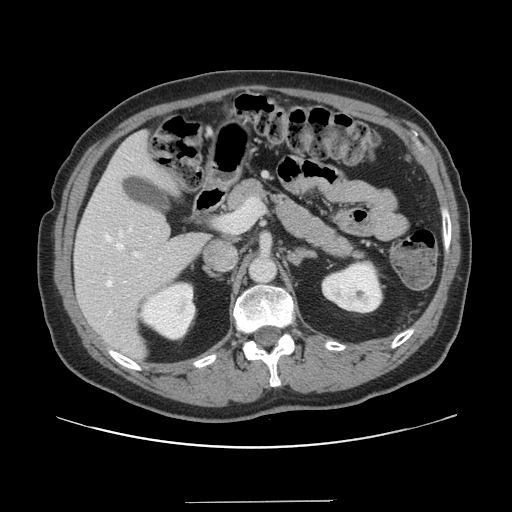 CT | Abdomen
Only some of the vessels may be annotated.
<segmentation>
  <hepatic_vessel>221 198 259 232, 116 243 123 249, 105 234 111 241, 106 280 111 286, 120 232 121 236, 133 252 142 257</hepatic_vessel>
</segmentation>